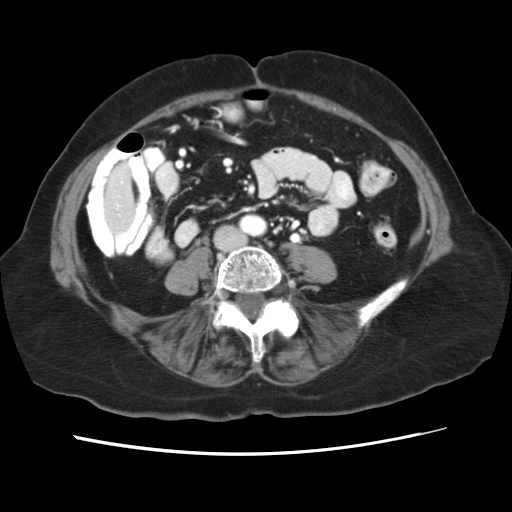

CT
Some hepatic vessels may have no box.
hepatic vessel: left=117, top=206, right=118, bottom=207